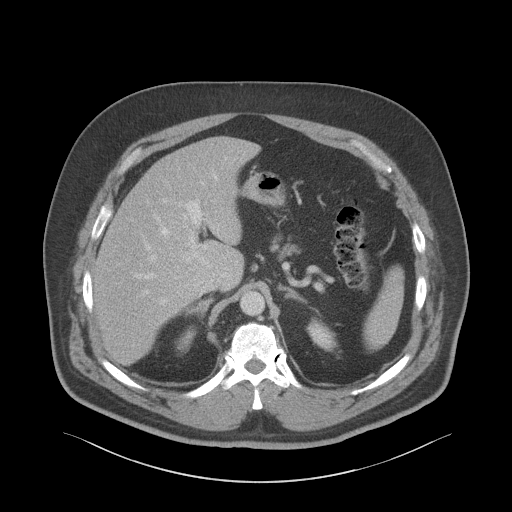 CT
<segmentation>
  <kidney>308:324:331:347</kidney>
  <liver>94:138:252:360</liver>
</segmentation>